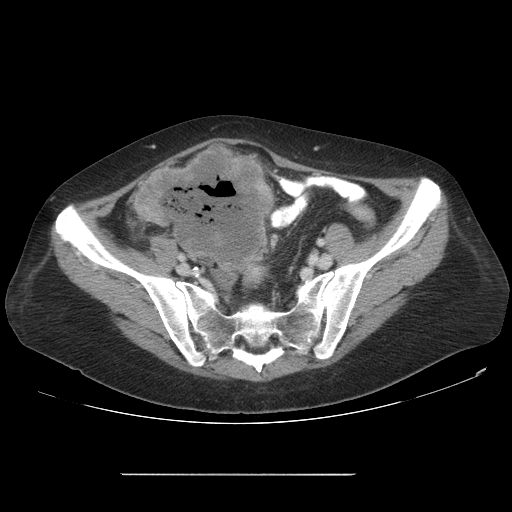

CT slice; 512x512 px
Colon tumor — [134, 144, 273, 269].